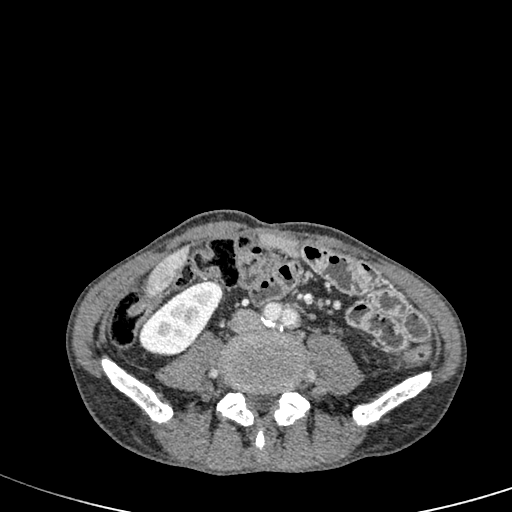
Computed tomography. liver:
  - <bbox>147, 247, 188, 297</bbox>
kidney:
  - <bbox>140, 282, 221, 354</bbox>